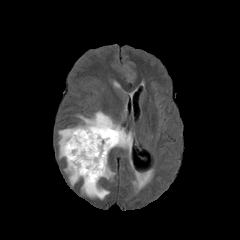
FLAIR MRI.
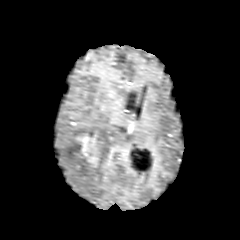
T1-weighted MR image of the same slice.
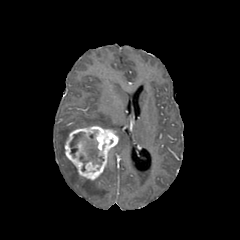
Same slice, post-contrast T1-weighted MR image.
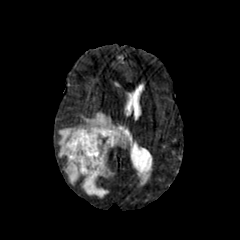
T2-weighted MR image.
Brain
{"non-enhancing_tumor_core": ["(left=70, top=134, right=80, bottom=153)"], "enhancing_tumor": ["(left=64, top=124, right=119, bottom=181)"], "edema": ["(left=102, top=166, right=114, bottom=179)", "(left=79, top=112, right=132, bottom=148)", "(left=65, top=161, right=78, bottom=185)", "(left=81, top=178, right=109, bottom=199)", "(left=58, top=126, right=75, bottom=157)"]}